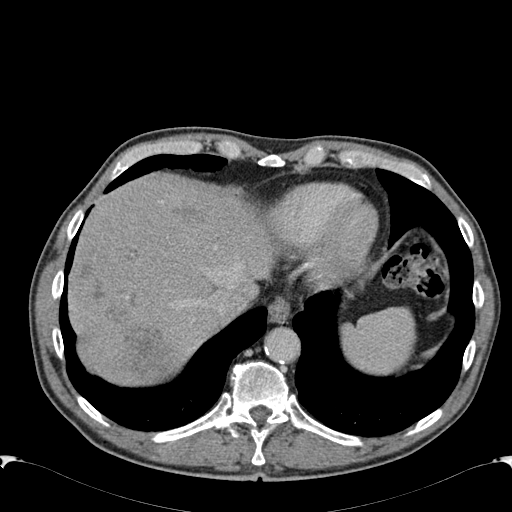 CT, 512x512

Liver lesion: x1=106, y1=307, x2=125, y2=321; x1=80, y1=264, x2=92, y2=278; x1=91, y1=286, x2=106, y2=299; x1=124, y1=327, x2=179, y2=380; x1=179, y1=205, x2=204, y2=222.
Liver: x1=68, y1=171, x2=274, y2=382.